CT scan slice; Slice 48/141; Abdomen; Field of view 366x366 mm
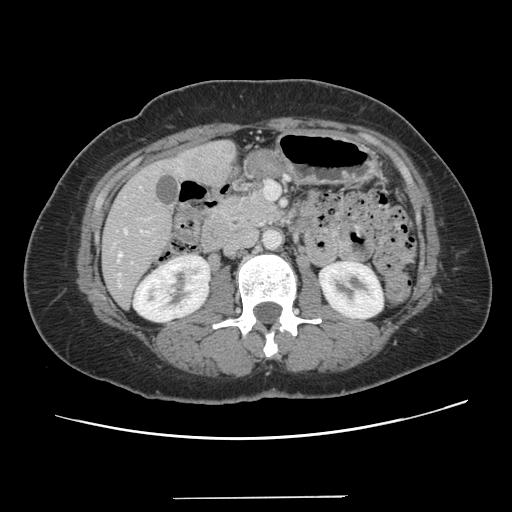
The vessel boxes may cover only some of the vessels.
<segmentation>
  <hepatic_vessel><bbox>124, 230, 127, 234</bbox>, <bbox>118, 273, 120, 277</bbox>, <bbox>141, 230, 149, 232</bbox>, <bbox>117, 253, 121, 261</bbox></hepatic_vessel>
</segmentation>